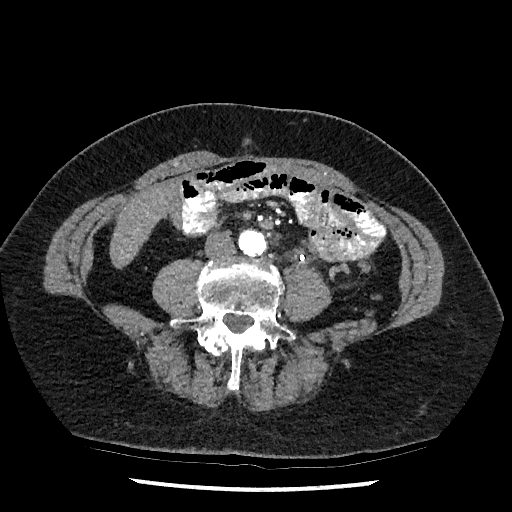 Abdomen. CT.
liver: [110,183,172,267]